Slice index 115
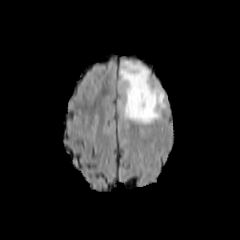
FLAIR MR image.
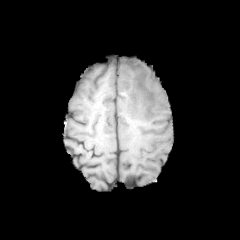
T1-weighted magnetic resonance of the same slice.
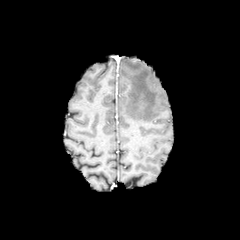
Post-contrast T1-weighted MR image.
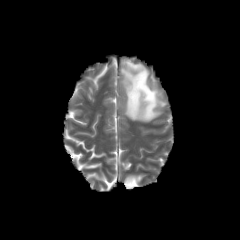
T2-weighted magnetic resonance.
{
  "edema": [
    "(119,61,165,123)"
  ]
}